FLAIR MR.
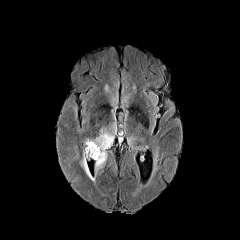
T1-weighted MR.
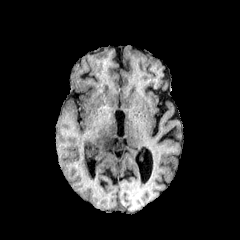
Post-contrast T1-weighted MR image.
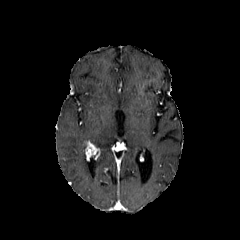
T2-weighted MR.
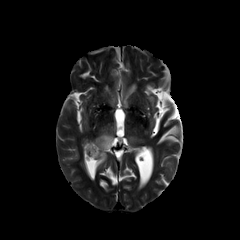
Image size 240x240.
Enhancing tumor at x1=85 y1=142 x2=100 y2=161.
Edema at x1=90 y1=122 x2=116 y2=170, x1=80 y1=152 x2=94 y2=181.